Image width 240 mm.
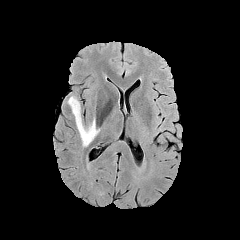
FLAIR MR.
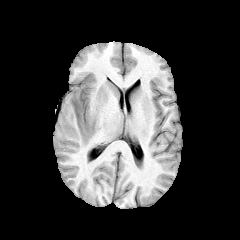
T1-weighted MRI.
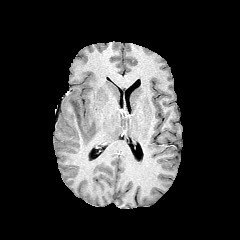
Post-contrast T1-weighted MR image.
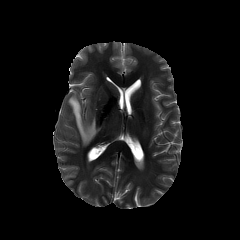
T2-weighted MR image.
<segmentation>
  <edema><bbox>66, 94, 99, 146</bbox></edema>
</segmentation>